FLAIR magnetic resonance.
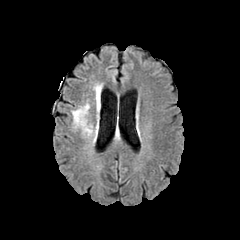
T1-weighted MR image.
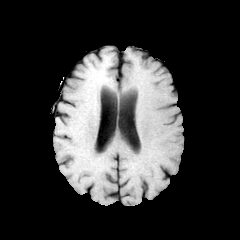
Post-contrast T1-weighted MR.
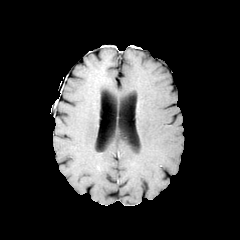
T2-weighted magnetic resonance.
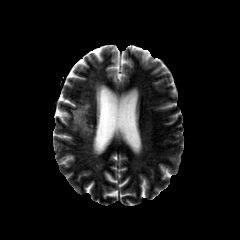
240x240 | Head
edema: [72,83,102,141]